Image size 240x240
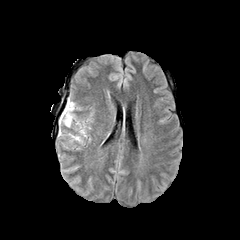
FLAIR MRI.
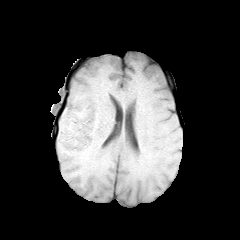
T1-weighted MR.
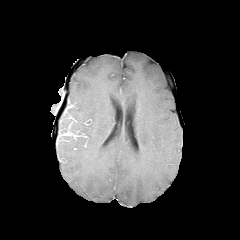
Post-contrast T1-weighted MRI.
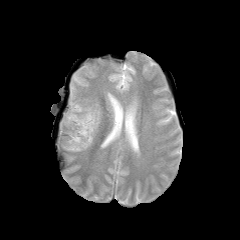
T2-weighted magnetic resonance.
Edema: bounding box <box>59,97,91,142</box>.